CT scan slice | Slice 124/168
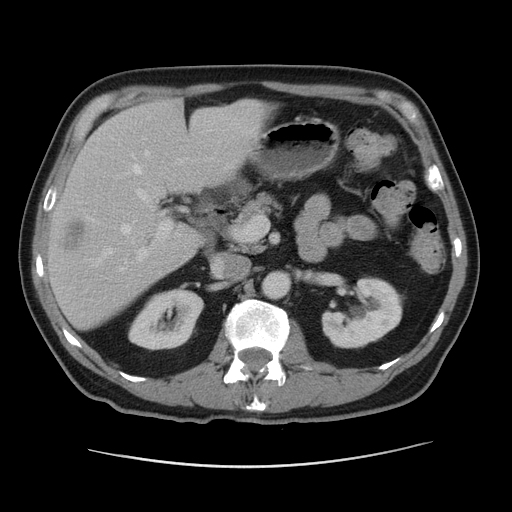
Liver lesion at box(65, 221, 86, 249).
Kidney at box(130, 288, 202, 348); box(322, 277, 402, 348).
Liver at box(48, 101, 267, 326).